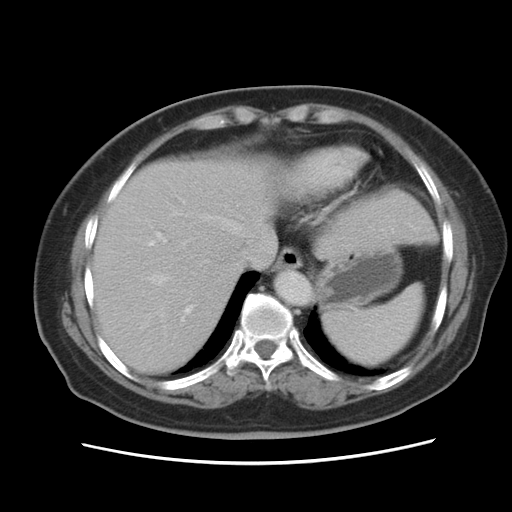
Abdomen, Computed tomography

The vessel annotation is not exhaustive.
<segmentation>
  <hepatic_vessel><box>182,317,184,321</box>, <box>205,260,207,261</box>, <box>149,275,166,284</box>, <box>207,216,211,219</box>, <box>156,232,166,241</box>, <box>185,305,193,313</box>, <box>149,241,154,245</box>, <box>248,230,275,266</box>, <box>222,218,239,231</box></hepatic_vessel>
</segmentation>